CT slice, Liver

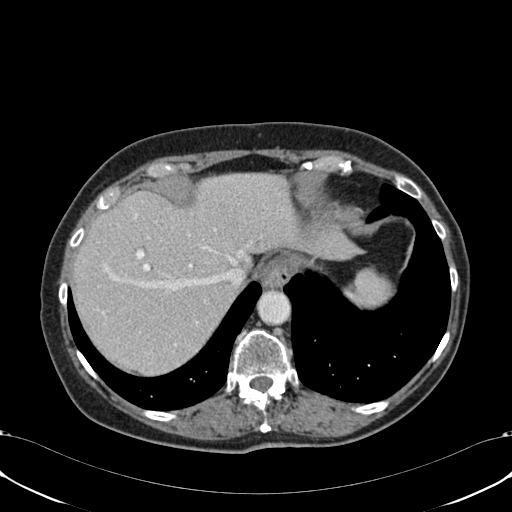
The liver lies within box(73, 173, 362, 373).